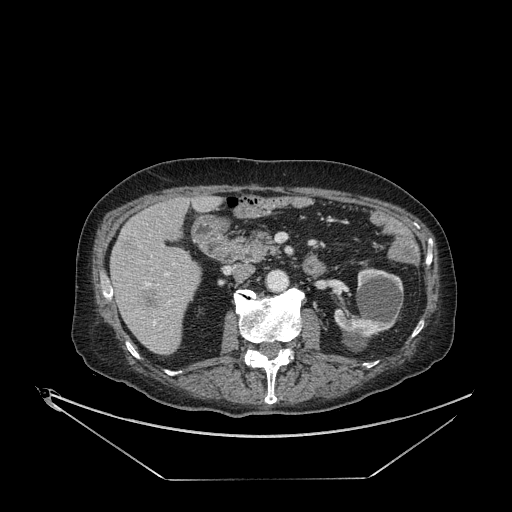 CT scan slice

2 liver lesion regions are located at (121,236,137,254), (140,289,158,313). 3 kidney regions are located at (321,279,348,301), (358,269,402,291), (334,309,394,336). The liver is bounded by (111,196,221,355).